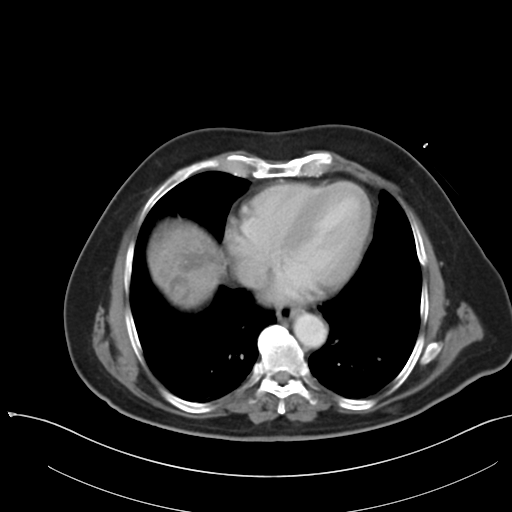

Image size 512x512 | Abdomen | CT

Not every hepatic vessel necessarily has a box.
The liver tumor lies within x1=158 y1=234 x2=226 y2=305. The hepatic vessel is at x1=232 y1=247 x2=237 y2=251.